240x240 px
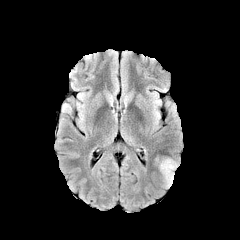
FLAIR MRI.
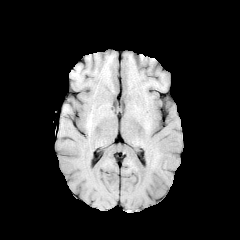
Same slice, T1-weighted MRI.
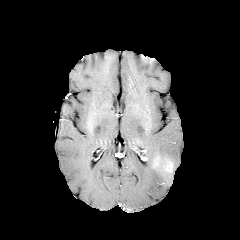
Post-contrast T1-weighted MRI.
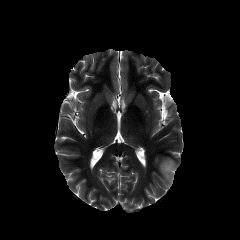
T2-weighted MR image.
The edema appears at (160,158,176,187).